FLAIR MR.
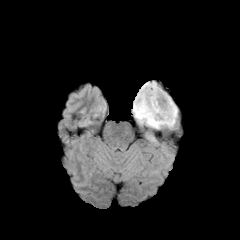
T1-weighted MR.
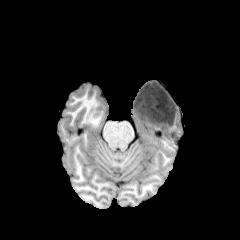
Post-contrast T1-weighted MRI.
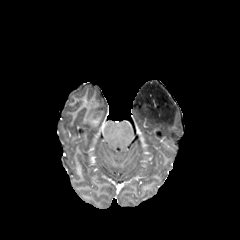
T2-weighted magnetic resonance.
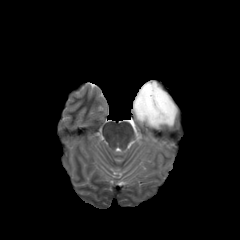
Image size 240x240
non-enhancing tumor core: left=134, top=82, right=175, bottom=125 | edema: left=132, top=100, right=177, bottom=129; left=145, top=132, right=157, bottom=147